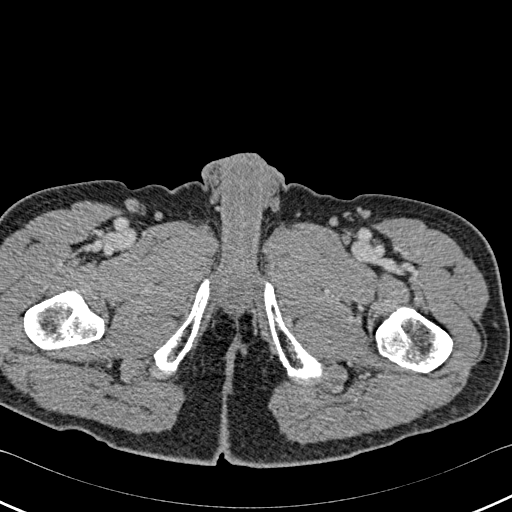

Computed tomography
bone:
  - [154, 279, 209, 373]
  - [376, 307, 452, 372]
  - [24, 291, 103, 349]
  - [264, 282, 321, 380]